CT slice, Abdomen 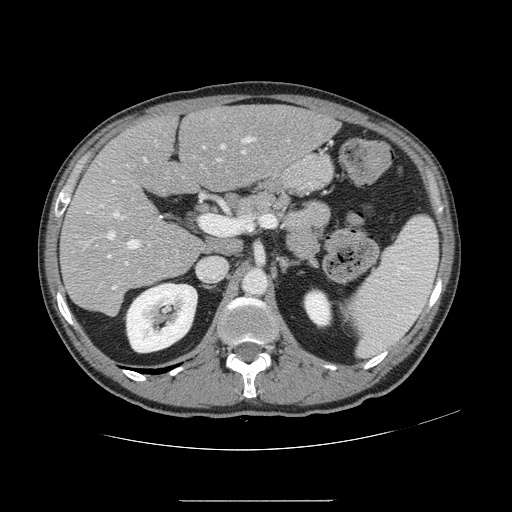
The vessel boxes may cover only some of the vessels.
Hepatic vessel at bbox(108, 255, 110, 257); bbox(113, 286, 115, 289); bbox(127, 240, 138, 248); bbox(242, 137, 255, 142); bbox(112, 180, 114, 181); bbox(114, 212, 125, 219); bbox(221, 145, 224, 148); bbox(125, 262, 127, 264); bbox(144, 158, 145, 160); bbox(242, 150, 244, 153); bbox(80, 242, 89, 247); bbox(155, 140, 156, 145); bbox(105, 231, 114, 238); bbox(203, 146, 204, 147).